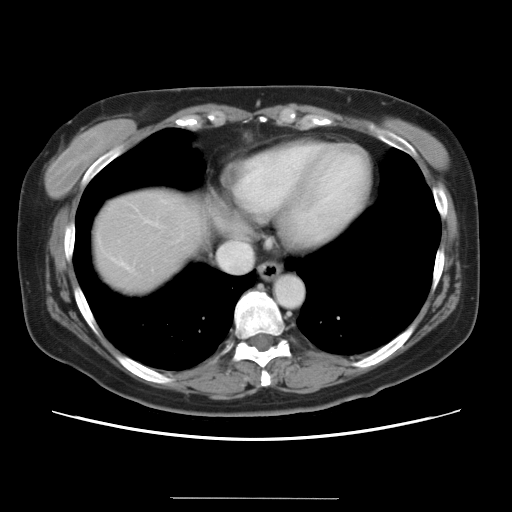 Abdomen | CT scan slice

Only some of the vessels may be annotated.
{"hepatic_vessel": [{"x1": 144, "y1": 220, "x2": 148, "y2": 222}, {"x1": 119, "y1": 261, "x2": 125, "y2": 266}]}